CT scan slice
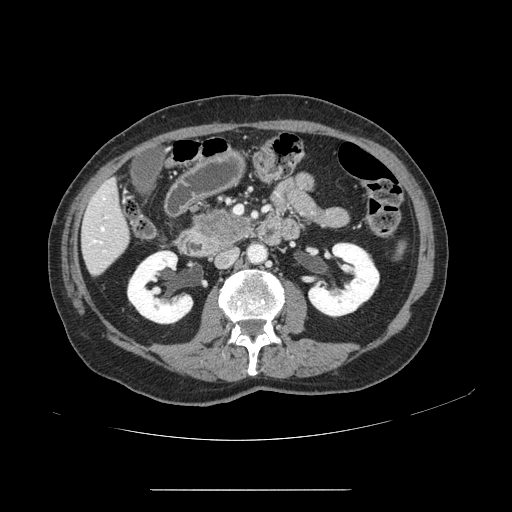

The pancreas lies within left=196, top=207, right=250, bottom=249. The pancreatic tumor is at left=201, top=212, right=246, bottom=241.